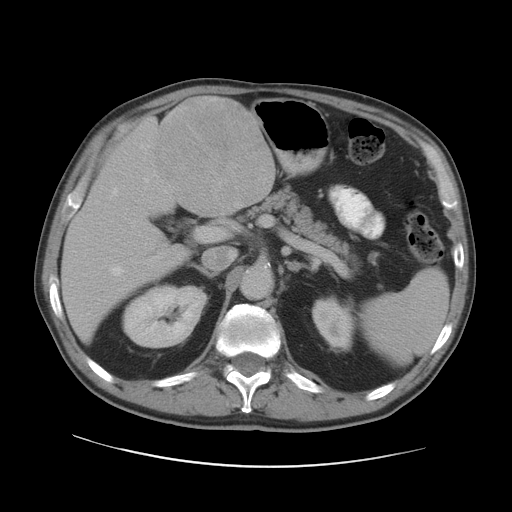
Abdomen. CT.

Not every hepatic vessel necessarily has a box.
9 hepatic vessel regions are located at 200, 228, 205, 240; 144, 178, 148, 182; 163, 199, 164, 202; 144, 187, 145, 189; 113, 188, 117, 195; 140, 144, 142, 148; 109, 266, 121, 275; 149, 252, 162, 260; 144, 158, 145, 159. The liver tumor is located at 154, 97, 274, 216.